Slice index 594. Computed tomography.
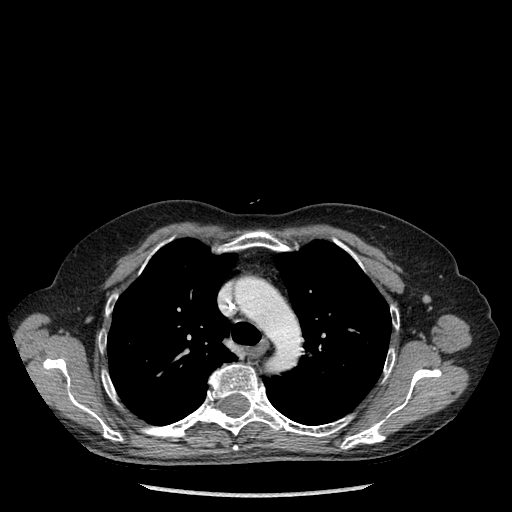
Bone = 98,330,106,352; 43,356,122,440; 383,348,395,380; 341,369,441,448; 141,364,352,437; 390,305,399,329; 218,231,289,252; 139,243,162,273; 102,370,118,404; 333,238,362,267; 105,294,117,315.
Lung = 265,240,391,425; 107,238,260,425.